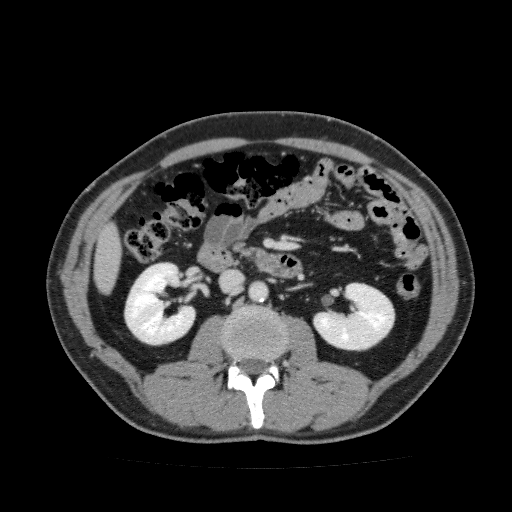 CT image; Abdomen; Image size 512x512
<segmentation>
  <kidney>314:283:394:349, 125:263:194:344</kidney>
  <liver>93:222:121:293</liver>
</segmentation>